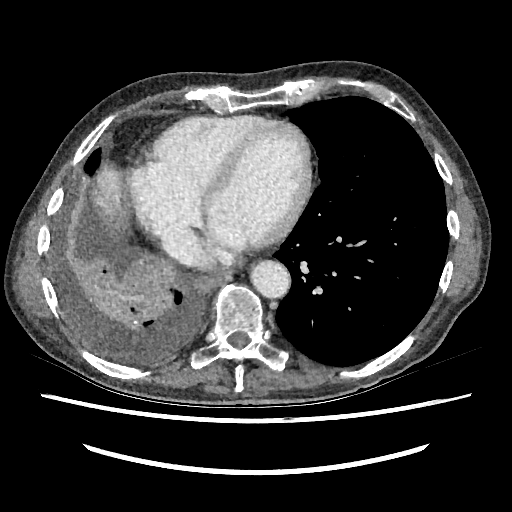
CT. Liver = rect(95, 169, 121, 214).